FLAIR MRI.
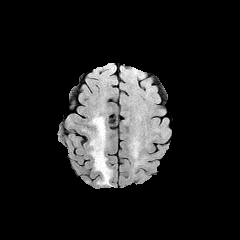
T1-weighted magnetic resonance.
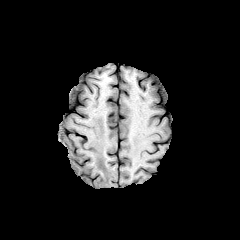
Post-contrast T1-weighted MRI.
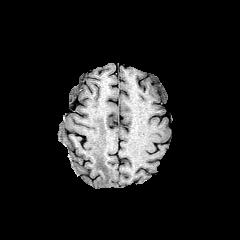
T2-weighted MRI.
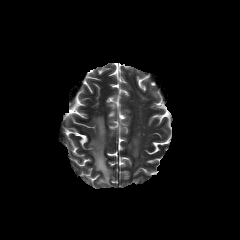
Brain
Edema at box=[88, 116, 112, 185].